Hippocampus, Field of view 33x51 mm, MRI

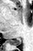
The posterior hippocampus is at [x1=10, y1=39, x2=21, y2=45].